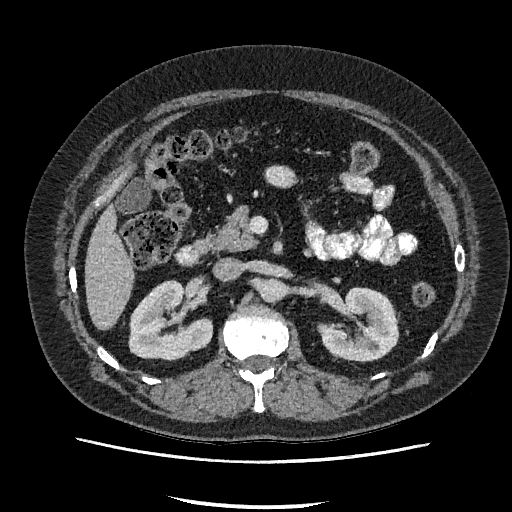 Image size 512x512. CT. * liver: <bbox>84, 205, 135, 329</bbox>
* kidney: <bbox>322, 288, 397, 360</bbox>, <bbox>130, 282, 211, 359</bbox>